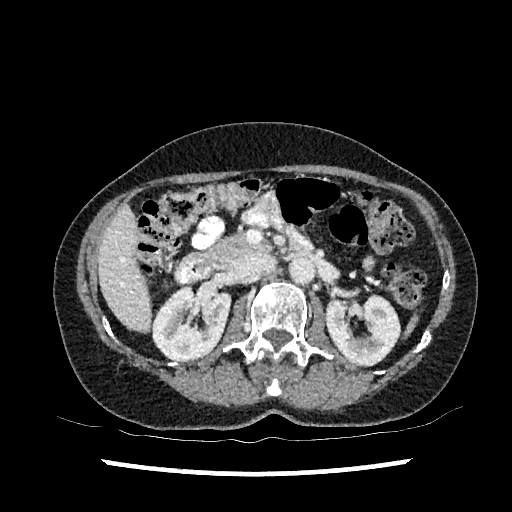 CT image, 512x512 px
<segmentation>
  <kidney>x1=327 y1=296 x2=399 y2=365, x1=153 y1=282 x2=230 y2=360</kidney>
  <liver>x1=99 y1=206 x2=150 y2=331</liver>
</segmentation>